FLAIR MR.
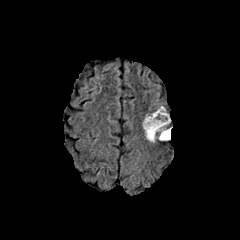
T1-weighted MRI.
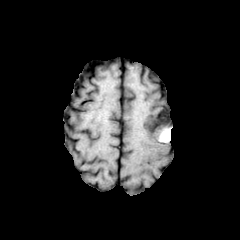
Post-contrast T1-weighted MRI.
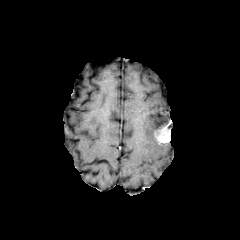
T2-weighted MR image.
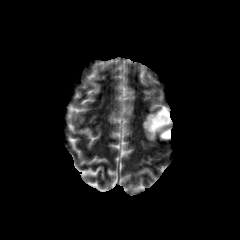
Brain
{
  "edema": [
    "left=142, top=106, right=164, bottom=142"
  ],
  "non-enhancing_tumor_core": [
    "left=148, top=108, right=170, bottom=134"
  ],
  "enhancing_tumor": [
    "left=160, top=126, right=169, bottom=139"
  ]
}